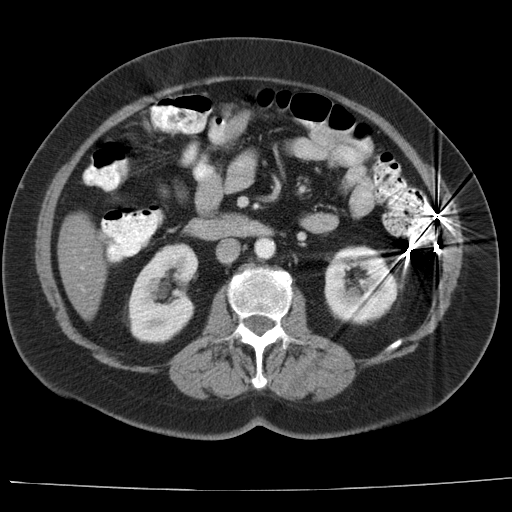
CT image

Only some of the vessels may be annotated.
hepatic_vessel:
  - 80:267:82:269